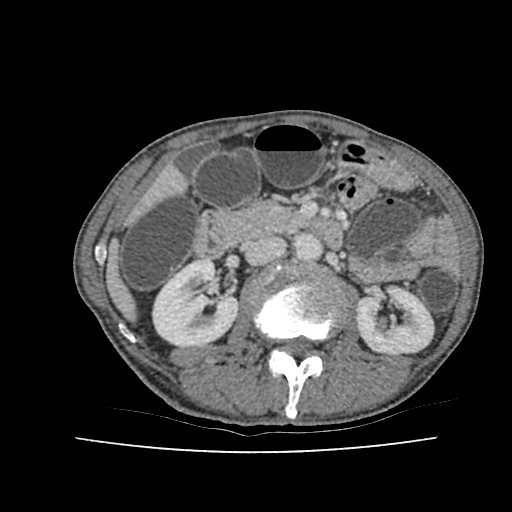 CT image. Liver.

2 kidney regions are located at (153,260,237,346), (357,289,433,353). 2 liver regions are bounded by (140,168,181,211), (109,246,132,313).